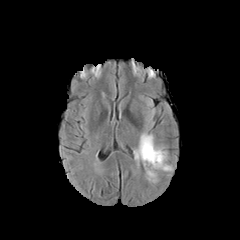
FLAIR MRI.
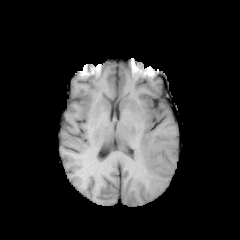
T1-weighted MR image of the same slice.
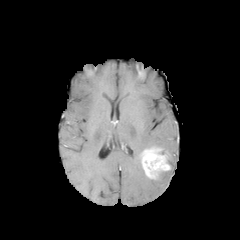
Post-contrast T1-weighted MRI of the same slice.
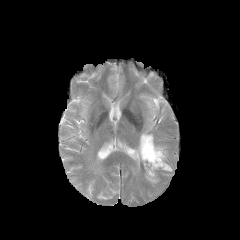
T2-weighted MRI.
{
  "edema": [
    "l=132, t=123, r=154, b=168"
  ],
  "enhancing_tumor": [
    "l=137, t=144, r=171, b=179"
  ]
}